Computed tomography | 512x512

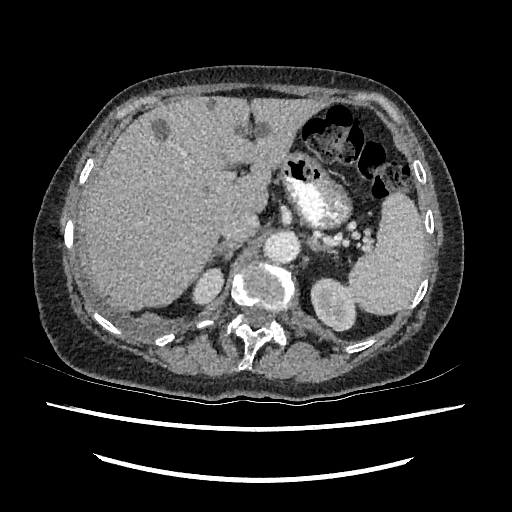 {"focal_liver_lesion": ["bbox(256, 125, 267, 136)", "bbox(235, 127, 248, 137)", "bbox(153, 119, 168, 139)", "bbox(207, 99, 215, 107)"], "kidney": ["bbox(193, 269, 223, 303)", "bbox(311, 279, 359, 330)"], "liver": ["bbox(86, 96, 326, 310)"]}